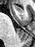
Medial temporal lobe; 35x47 px; MRI slice
Anterior hippocampus — rect(13, 5, 23, 12).